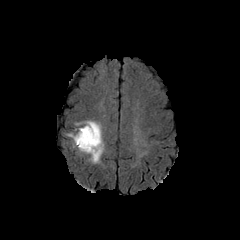
FLAIR MRI.
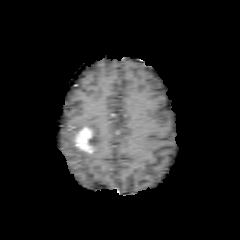
Same slice, T1-weighted MR.
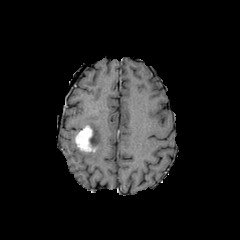
Post-contrast T1-weighted MRI of the same slice.
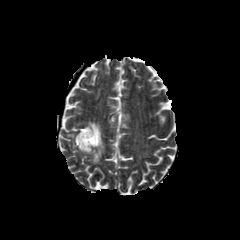
T2-weighted magnetic resonance.
240x240, Brain
Enhancing tumor = (left=75, top=125, right=97, bottom=152).
Edema = (left=82, top=121, right=103, bottom=163), (left=67, top=132, right=78, bottom=147).